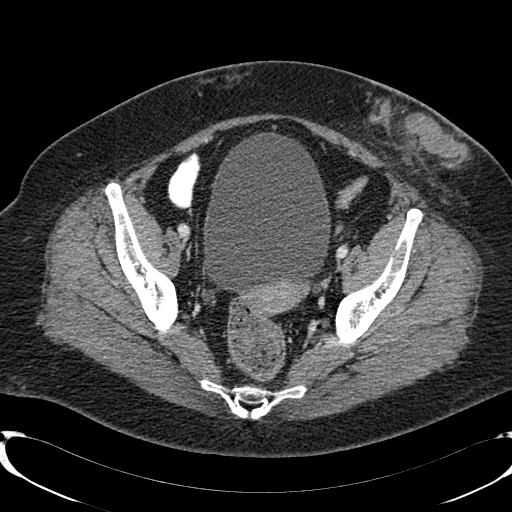

CT; Image size 512x512; Pelvis

<segmentation>
  <urinary_bladder>l=204, t=133, r=330, b=292</urinary_bladder>
</segmentation>